CT image. Abdomen.
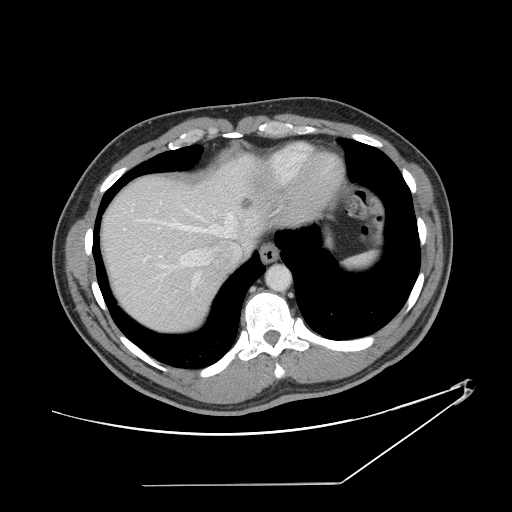
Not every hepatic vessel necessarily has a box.
hepatic vessel: {"x1": 193, "y1": 272, "x2": 200, "y2": 284}, {"x1": 228, "y1": 214, "x2": 236, "y2": 222}, {"x1": 214, "y1": 210, "x2": 215, "y2": 212}, {"x1": 159, "y1": 265, "x2": 165, "y2": 266}, {"x1": 207, "y1": 251, "x2": 211, "y2": 254}, {"x1": 180, "y1": 250, "x2": 209, "y2": 265}, {"x1": 159, "y1": 256, "x2": 161, "y2": 257}, {"x1": 134, "y1": 218, "x2": 235, "y2": 237}, {"x1": 142, "y1": 257, "x2": 146, "y2": 261}, {"x1": 185, "y1": 209, "x2": 202, "y2": 219}, {"x1": 247, "y1": 220, "x2": 249, "y2": 221} | liver tumor: {"x1": 240, "y1": 196, "x2": 254, "y2": 210}